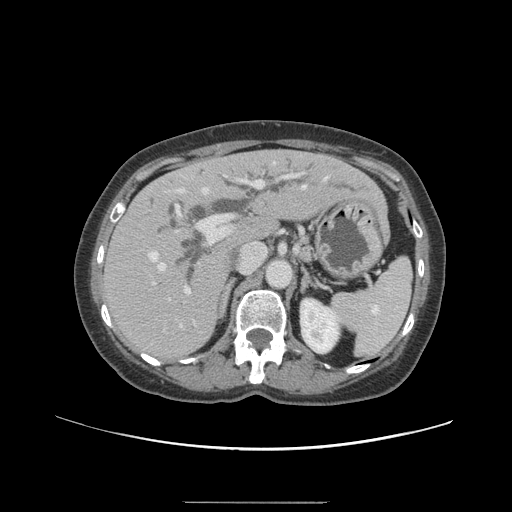

Image size 512x512. CT scan slice. The pancreas appears at <bbox>304, 248, 310, 257</bbox>.